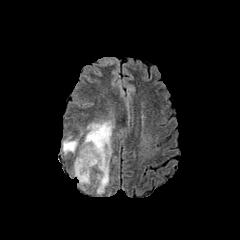
FLAIR MR image.
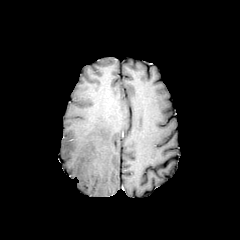
T1-weighted MR of the same slice.
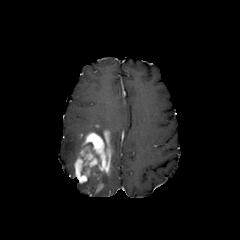
Same slice, post-contrast T1-weighted MR.
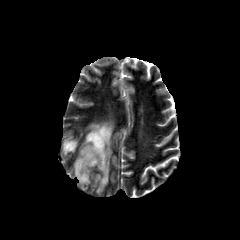
T2-weighted MRI.
{
  "edema": [
    "86 120 114 144",
    "61 136 78 155",
    "96 171 109 186",
    "79 171 91 190"
  ],
  "enhancing_tumor": [
    "96 181 104 193",
    "74 130 112 183"
  ]
}